CT image, Liver
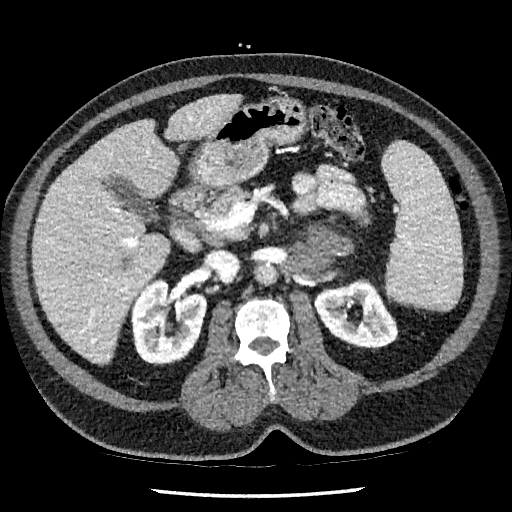

Kidney = box(315, 282, 396, 346); box(132, 280, 206, 362).
Liver lesion = box(122, 259, 132, 271).
Liver = box(32, 120, 179, 362); box(165, 94, 240, 140).